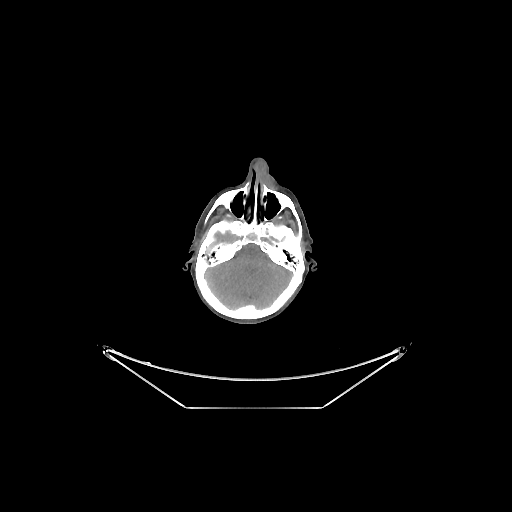 Image size 512x512 | CT | Brain
Bone — [195, 185, 304, 318], [205, 183, 248, 223].
Brain — [264, 236, 278, 243], [211, 231, 238, 246], [205, 243, 292, 309].